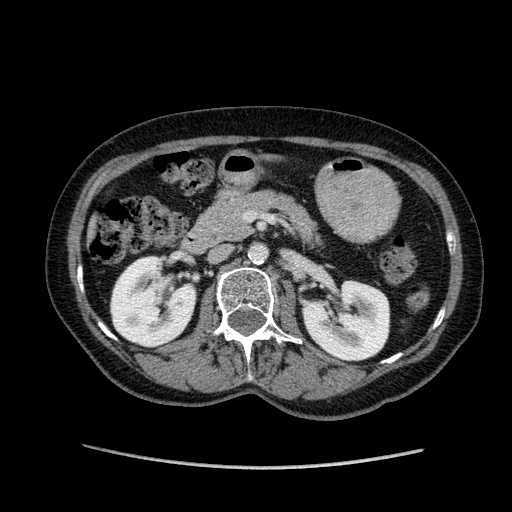 CT image

Kidney — (304, 275, 388, 359), (111, 256, 194, 346).
Liver — (89, 217, 99, 239).